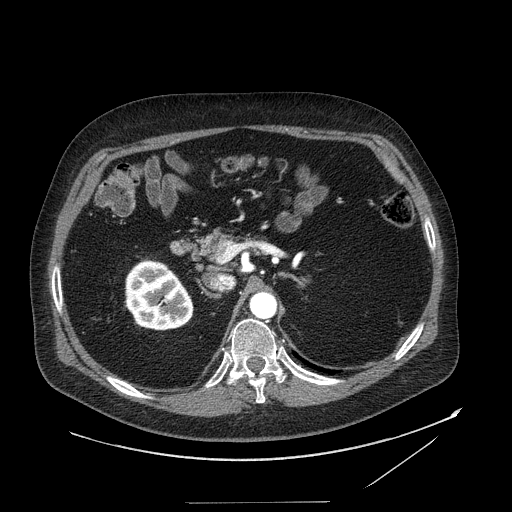
Computed tomography. 512x512 px. pancreas:
  - [196,232,240,262]